Slice 77 of 155; 240x240
FLAIR magnetic resonance.
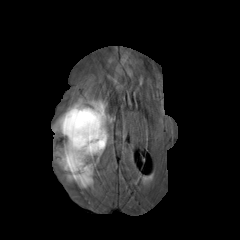
T1-weighted MR image.
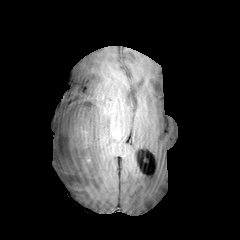
Post-contrast T1-weighted MRI.
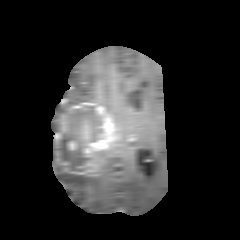
T2-weighted MR.
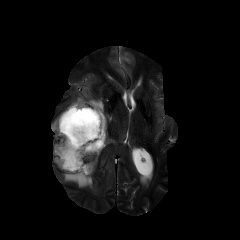
Enhancing tumor: bounding box l=68, t=141, r=77, b=149; l=53, t=133, r=61, b=141; l=61, t=115, r=68, b=132; l=68, t=102, r=115, b=174.
Edema: bounding box l=72, t=86, r=107, b=110; l=51, t=104, r=72, b=132; l=53, t=153, r=93, b=188.
Non-enhancing tumor core: bounding box l=53, t=106, r=95, b=175; l=56, t=116, r=61, b=132.